Abdomen, 512x512, Slice 417 of 547, CT slice, Image width 385 mm 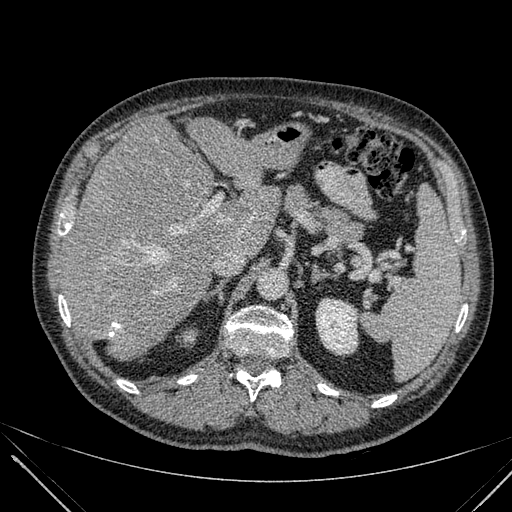

kidney:
  - 316 299 356 353
liver:
  - 62 121 280 361
  - 188 117 271 188